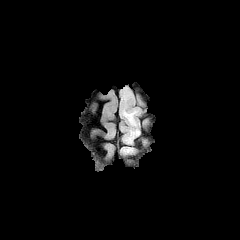
FLAIR magnetic resonance.
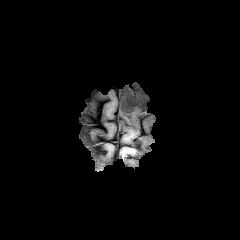
T1-weighted magnetic resonance of the same slice.
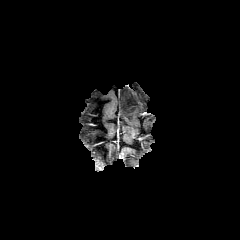
Post-contrast T1-weighted MR image.
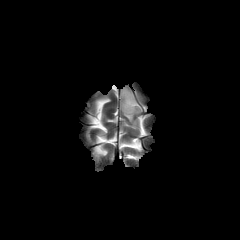
T2-weighted MRI.
• non-enhancing tumor core: region(123, 107, 137, 142)
• edema: region(119, 86, 142, 143)